Slice 125 of 155; Head; 240x240 px
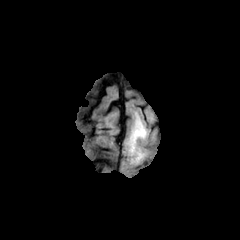
FLAIR MRI.
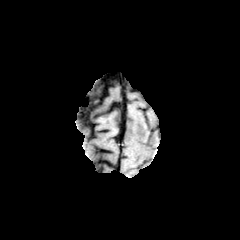
T1-weighted MR image.
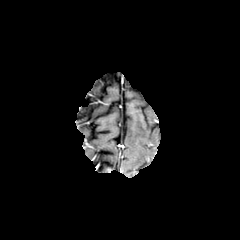
Same slice, post-contrast T1-weighted MR.
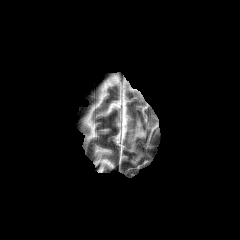
T2-weighted MRI of the same slice.
Edema at <box>127,113,153,162</box>.